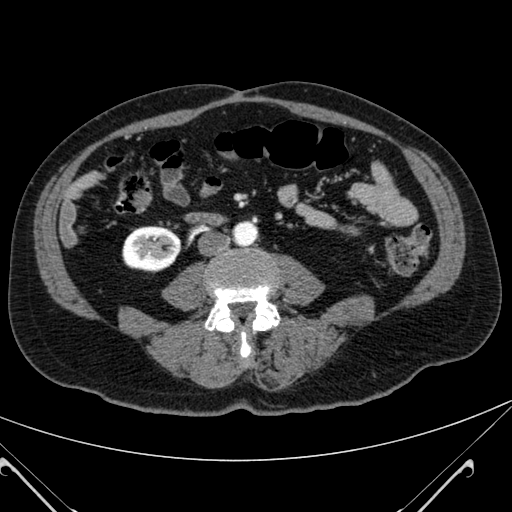 CT; Abdomen
<segmentation>
  <kidney>box(123, 227, 179, 269)</kidney>
</segmentation>